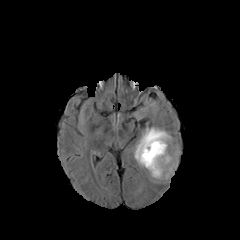
FLAIR MR.
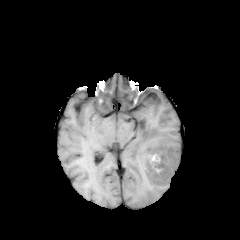
Same slice, T1-weighted magnetic resonance.
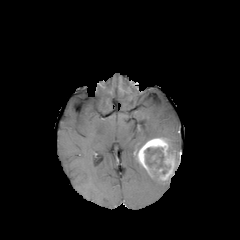
Post-contrast T1-weighted magnetic resonance of the same slice.
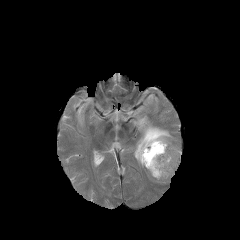
T2-weighted magnetic resonance.
Image size 240x240
edema: (x1=130, y1=121, x2=181, y2=166) | enhancing tumor: (x1=135, y1=137, x2=178, y2=181) | non-enhancing tumor core: (x1=145, y1=147, x2=170, y2=174), (x1=136, y1=136, x2=160, y2=153)